FLAIR MR.
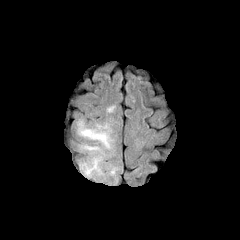
T1-weighted MR.
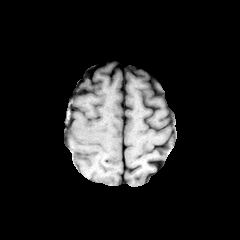
Post-contrast T1-weighted magnetic resonance.
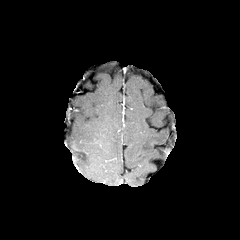
T2-weighted MR image.
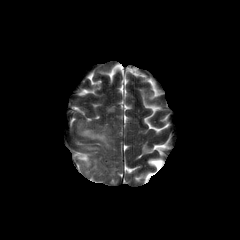
Head
edema: 80, 122, 111, 174